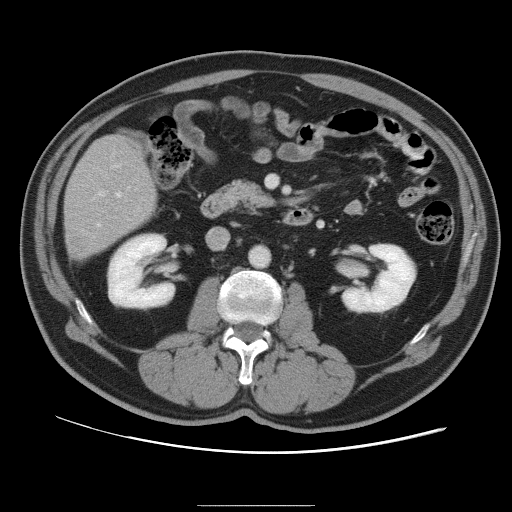 CT slice; Liver; 512x512 px

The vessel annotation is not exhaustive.
<segmentation>
  <hepatic_vessel>(139,208,140,210), (110,157,111,159), (116,192,121,196), (97,223,100,225), (98,191,106,195), (112,151,114,156), (110,164,120,168)</hepatic_vessel>
  <liver_tumor>(71,239,85,256)</liver_tumor>
</segmentation>